Slice 106/155
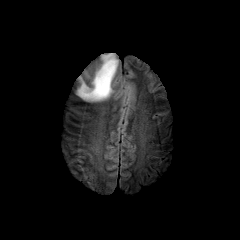
FLAIR MR.
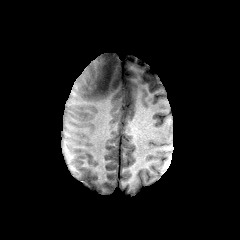
T1-weighted magnetic resonance of the same slice.
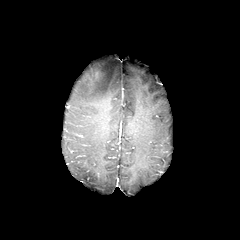
Post-contrast T1-weighted MR image of the same slice.
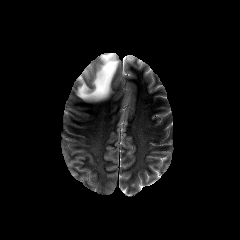
T2-weighted MR of the same slice.
Findings:
* edema: box=[77, 53, 118, 101]